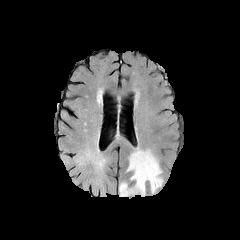
FLAIR MR.
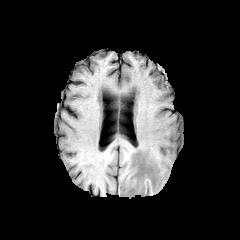
T1-weighted MRI of the same slice.
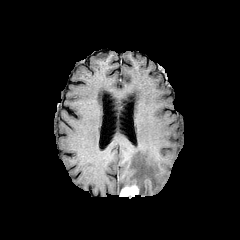
Post-contrast T1-weighted MR.
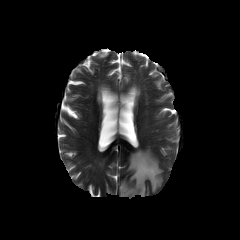
Same slice, T2-weighted MRI.
The enhancing tumor is at [x1=120, y1=185, x2=139, y2=196]. The edema appears at [x1=127, y1=148, x2=163, y2=195].